FLAIR magnetic resonance.
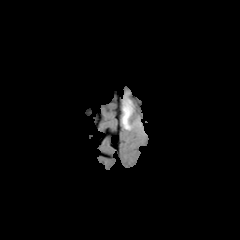
T1-weighted magnetic resonance.
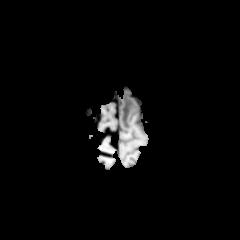
Post-contrast T1-weighted MR.
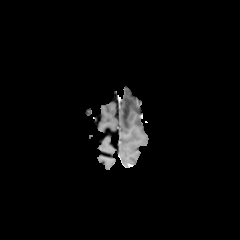
T2-weighted magnetic resonance.
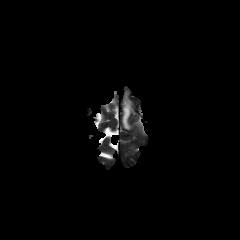
The edema is bounded by box(122, 97, 133, 130).